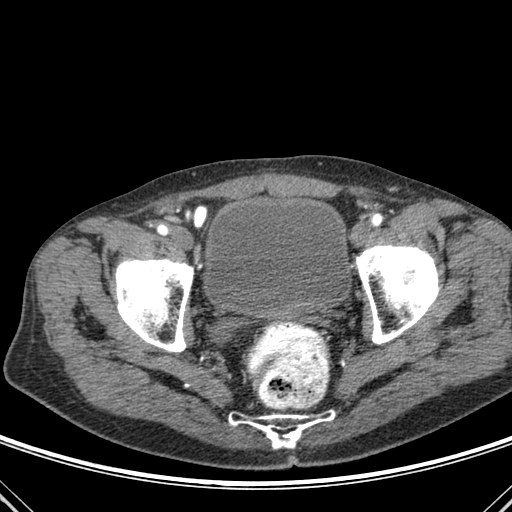

Lower abdomen | Computed tomography

3 bone regions appear at bbox=[115, 258, 193, 351]; bbox=[228, 411, 334, 448]; bbox=[356, 244, 438, 344]. The urinary bladder lies within bbox=[203, 200, 349, 312].